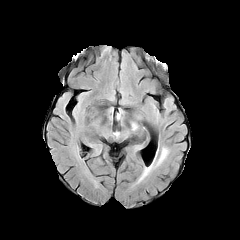
FLAIR MRI.
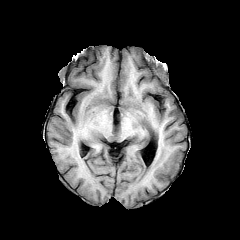
Same slice, T1-weighted MRI.
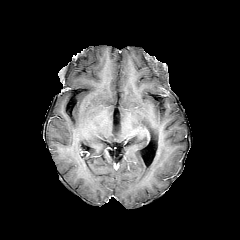
Same slice, post-contrast T1-weighted MR.
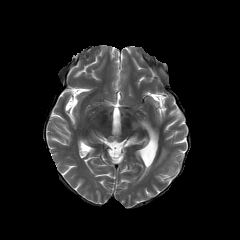
T2-weighted MR image of the same slice.
240x240 | Brain
{"edema": ["rect(138, 148, 168, 182)"]}